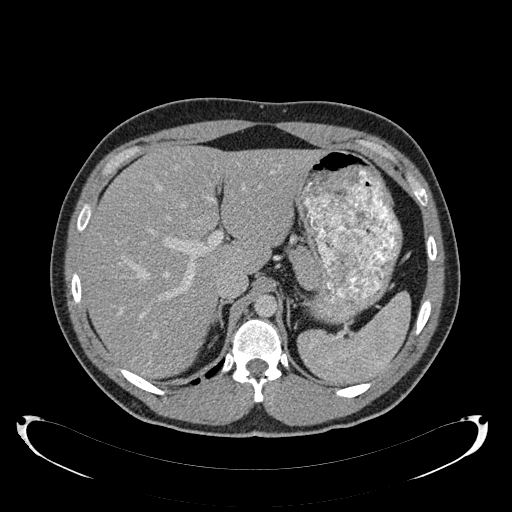 CT slice. liver:
  - (left=84, top=145, right=326, bottom=378)